Slice 515 of 588. CT image. Image size 512x512.

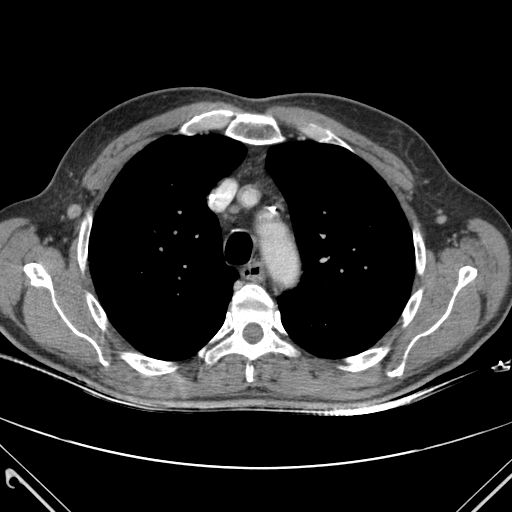 Segmented structures:
- bone: box=[322, 131, 349, 148]; box=[406, 266, 476, 352]; box=[87, 294, 105, 329]; box=[24, 263, 107, 365]; box=[403, 290, 421, 325]; box=[122, 353, 175, 375]; box=[388, 364, 403, 376]; box=[205, 285, 293, 381]; box=[78, 217, 91, 269]; box=[342, 348, 387, 371]; box=[181, 110, 282, 144]; box=[414, 233, 425, 273]
- lung: box=[88, 134, 246, 360]; box=[266, 141, 414, 358]